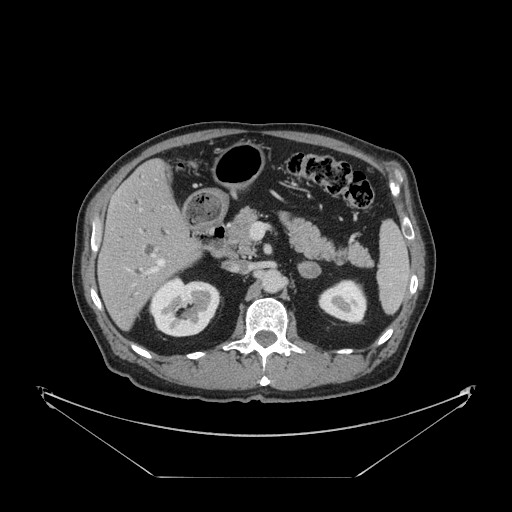

CT image. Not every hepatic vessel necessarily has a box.
Segmented structures:
• hepatic vessel: region(139, 209, 140, 210); region(140, 254, 163, 273); region(250, 222, 266, 238); region(125, 268, 129, 270)